Liver | Slice 422 of 751 | CT | 512x512 px
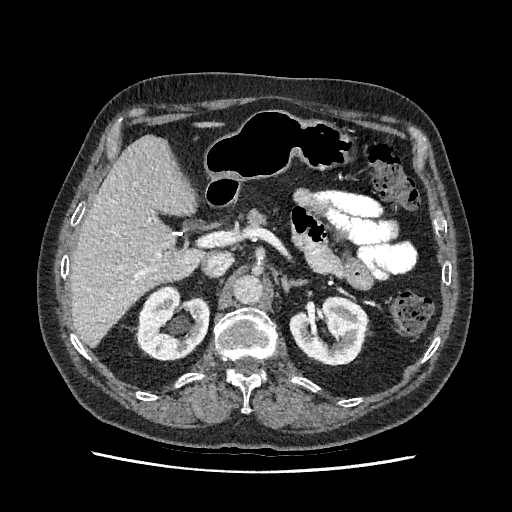

Kidney at bbox(290, 297, 366, 364); bbox(138, 287, 208, 359).
Liver at bbox(72, 135, 203, 347); bbox(199, 123, 219, 126).